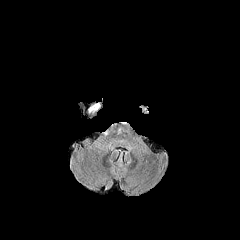
FLAIR MR image.
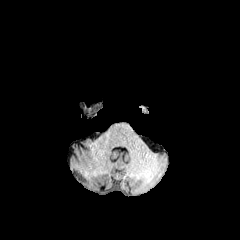
T1-weighted MR image.
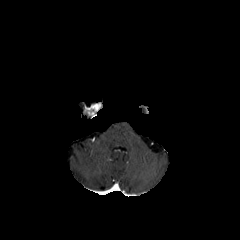
Post-contrast T1-weighted magnetic resonance.
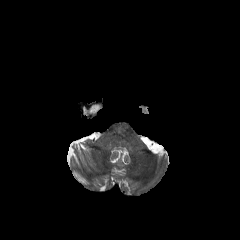
Same slice, T2-weighted magnetic resonance.
Head.
{"enhancing_tumor": ["bbox(82, 98, 102, 118)"]}